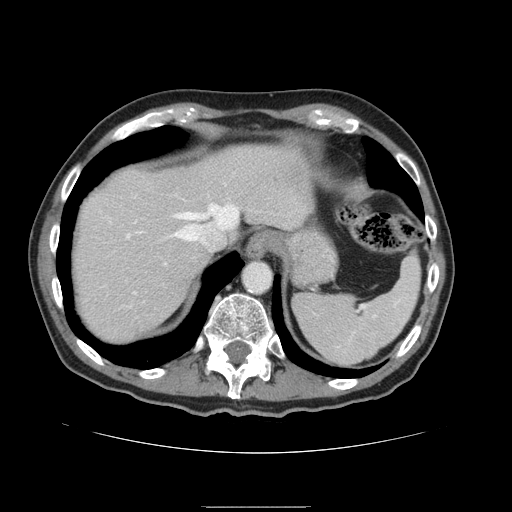 Abdomen | CT slice | 512x512

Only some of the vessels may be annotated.
<segmentation>
  <hepatic_vessel><box>128,234,129,236</box>, <box>174,204,238,251</box></hepatic_vessel>
</segmentation>